Lower abdomen, CT image

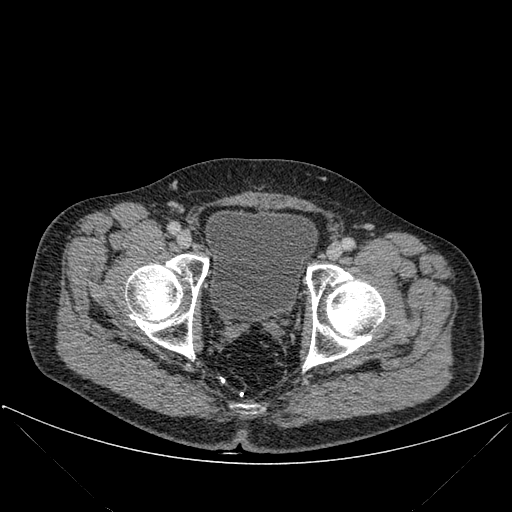
urinary_bladder:
  - x1=205, y1=207, x2=317, y2=325
bone:
  - x1=235, y1=404, x2=255, y2=413
  - x1=125, y1=254, x2=208, y2=358
  - x1=303, y1=265, x2=384, y2=370